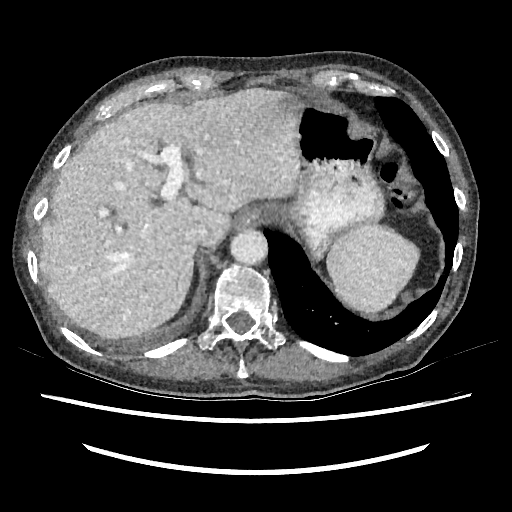 Image size 512x512, CT slice
Liver — (39,90,299,339).